Slice index 60
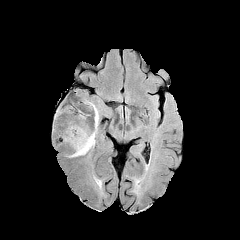
FLAIR MR.
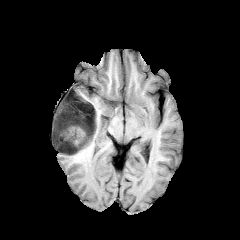
T1-weighted MR image of the same slice.
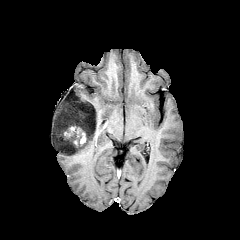
Post-contrast T1-weighted magnetic resonance of the same slice.
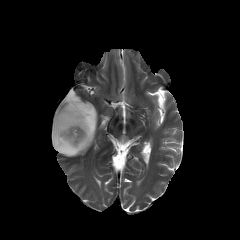
T2-weighted magnetic resonance.
<segmentation>
  <non-enhancing_tumor_core>{"x1": 53, "y1": 95, "x2": 98, "y2": 155}</non-enhancing_tumor_core>
  <edema>{"x1": 66, "y1": 140, "x2": 95, "y2": 156}</edema>
  <enhancing_tumor>{"x1": 79, "y1": 132, "x2": 86, "y2": 145}</enhancing_tumor>
</segmentation>